Slice index 537; CT image; Field of view 388x388 mm
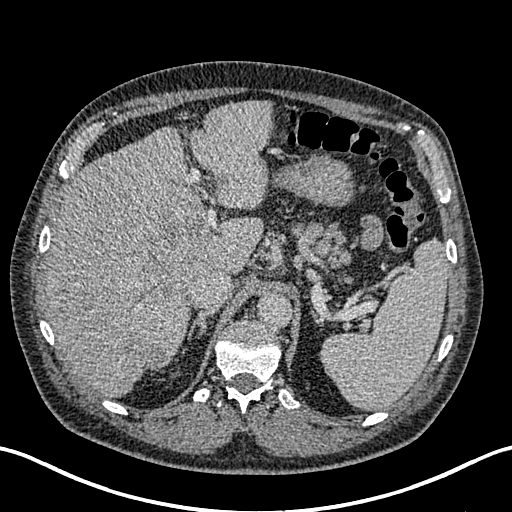

liver_lesion:
  - {"x1": 122, "y1": 331, "x2": 163, "y2": 368}
  - {"x1": 76, "y1": 290, "x2": 95, "y2": 311}
  - {"x1": 131, "y1": 285, "x2": 158, "y2": 306}
  - {"x1": 143, "y1": 218, "x2": 204, "y2": 297}
liver:
  - {"x1": 45, "y1": 127, "x2": 263, "y2": 396}
  - {"x1": 192, "y1": 101, "x2": 272, "y2": 207}